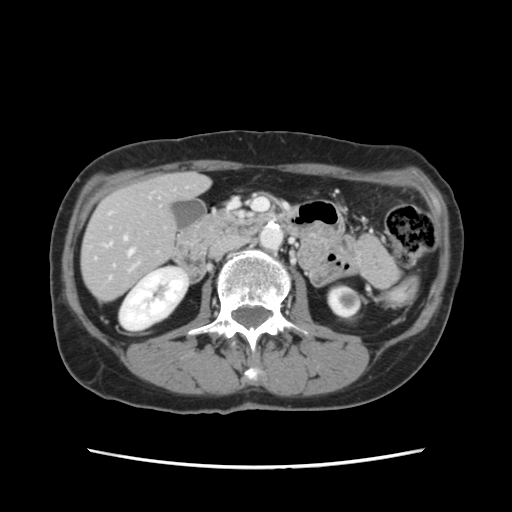
CT slice | Abdomen
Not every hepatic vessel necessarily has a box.
* hepatic vessel: 124, 237, 126, 239; 128, 250, 133, 255; 107, 243, 110, 246